Field of view 240 mm wide, 1.00 mm slice spacing. 240x240. Slice index 116.
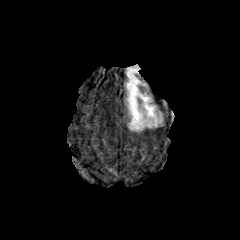
FLAIR MR image.
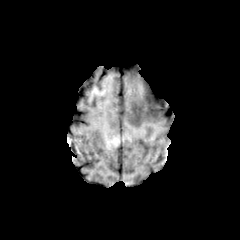
T1-weighted MR.
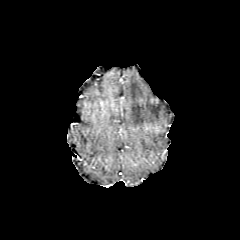
Post-contrast T1-weighted MR image.
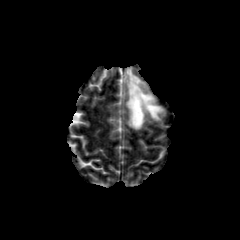
Same slice, T2-weighted MR.
The edema is at (left=125, top=68, right=162, bottom=131).